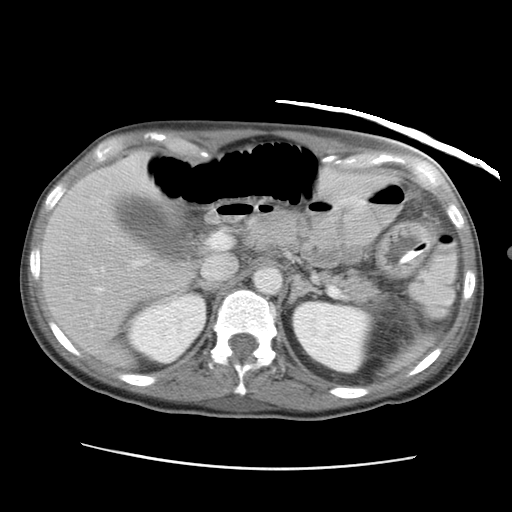
512x512, CT slice

2 kidney regions are bounded by bbox=[293, 302, 369, 372]; bbox=[130, 294, 205, 362]. 2 liver regions are bounded by bbox=[41, 153, 194, 356]; bbox=[318, 176, 398, 216].